Slice 45 of 155
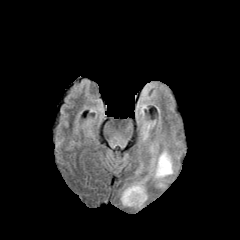
FLAIR magnetic resonance.
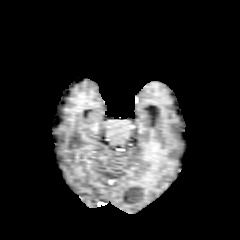
T1-weighted MRI.
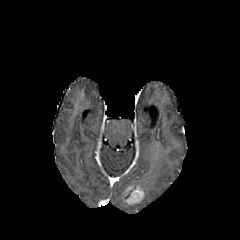
Post-contrast T1-weighted magnetic resonance.
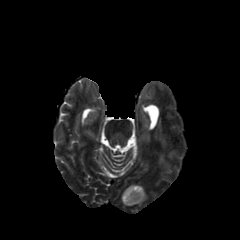
T2-weighted MR image.
The edema is bounded by <bbox>156, 153, 172, 177</bbox>. The enhancing tumor is located at <bbox>121, 182, 145, 205</bbox>.